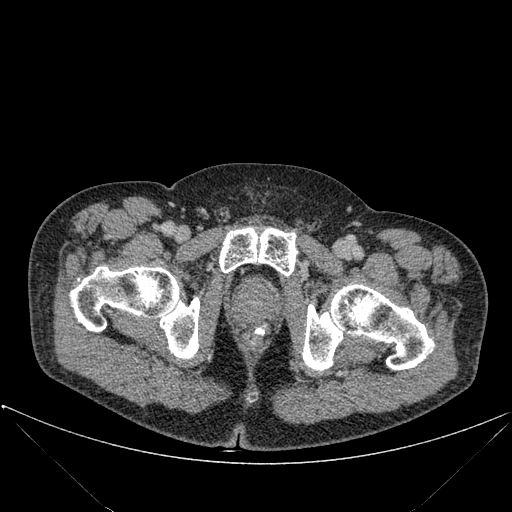 CT slice, Image size 512x512

Bone — x1=219, y1=227, x2=297, y2=275; x1=302, y1=284, x2=434, y2=370; x1=70, y1=266, x2=199, y2=358.